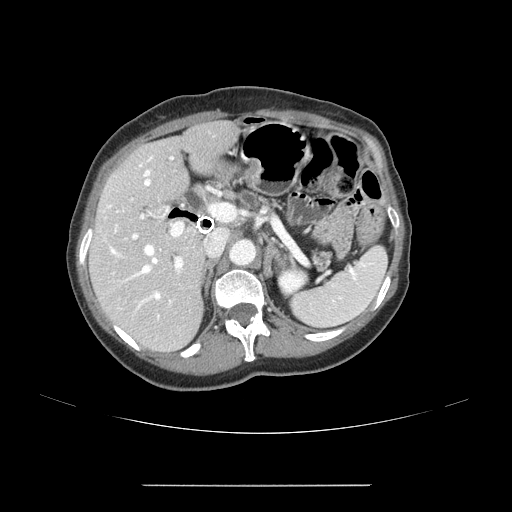 CT slice, Image size 512x512

{"pancreas": ["(left=237, top=192, right=265, bottom=209)", "(left=314, top=252, right=329, bottom=269)"]}